FLAIR MRI.
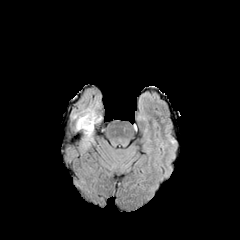
T1-weighted MR image.
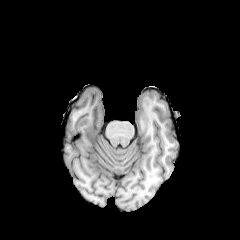
Post-contrast T1-weighted magnetic resonance.
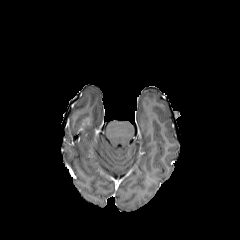
T2-weighted MRI.
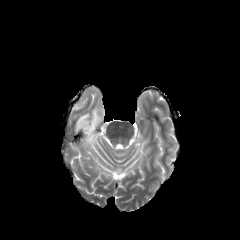
240x240 px.
The edema is at (72,103,101,147).